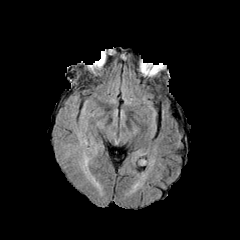
FLAIR MR image.
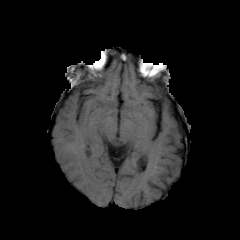
Same slice, T1-weighted MRI.
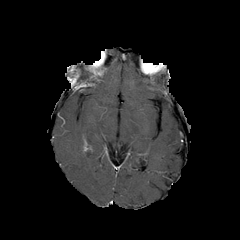
Post-contrast T1-weighted MRI.
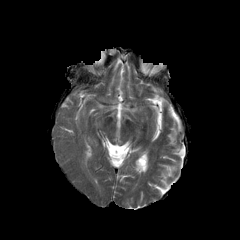
Same slice, T2-weighted MR.
Image size 240x240
<segmentation>
  <edema>(78, 135, 93, 147), (80, 145, 100, 187)</edema>
</segmentation>